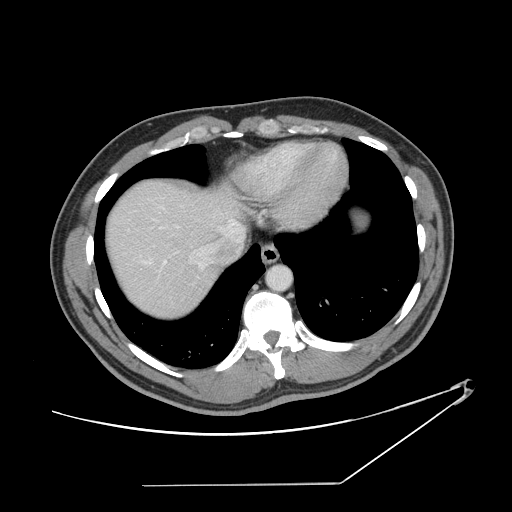 CT image | 512x512
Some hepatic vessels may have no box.
Hepatic vessel: 188,258,191,263; 138,256,150,263; 163,260,165,264; 161,207,163,208; 175,226,177,227; 198,263,205,267; 222,229,224,231.